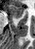 Hippocampus, MR image, 35x49
The anterior hippocampus is bounded by {"x1": 9, "y1": 5, "x2": 23, "y2": 18}.